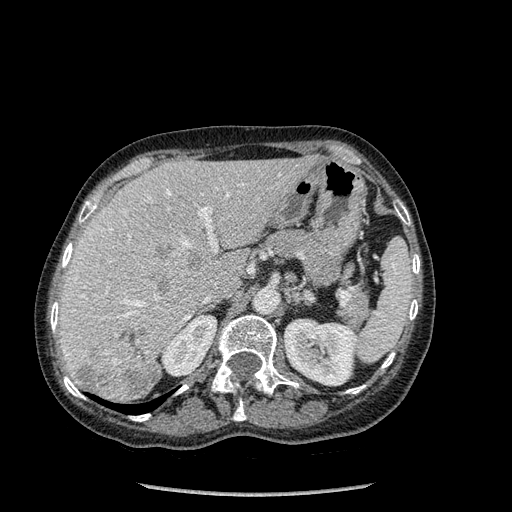 CT image; Liver; 512x512
Lung = [97,396,165,414].
Liver = [58,156,313,403].
Focal liver lesion = [155,244,173,256], [89,349,96,360], [122,368,157,395], [160,280,170,292], [188,252,200,269], [120,330,142,355], [97,373,109,386], [75,365,94,391].
Kidney = [162,315,216,375], [284,319,356,385].
Bone = [394,200,410,225], [62,243,73,267], [408,299,417,319], [129,413,150,421], [212,314,298,394], [64,376,85,399], [345,385,365,393], [175,384,188,394], [79,201,96,223], [411,254,419,273], [381,352,395,368], [233,398,246,420], [50,302,59,331].